Slice index 77
FLAIR MR image.
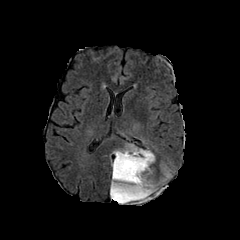
T1-weighted MR.
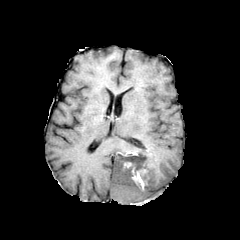
Post-contrast T1-weighted magnetic resonance.
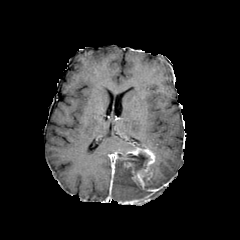
T2-weighted MR.
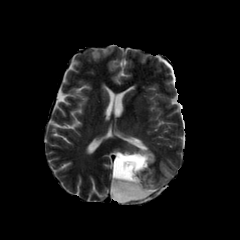
non-enhancing tumor core: [x1=111, y1=151, x2=157, y2=201] | enhancing tumor: [x1=119, y1=199, x2=139, y2=203], [x1=112, y1=152, x2=119, y2=177], [x1=126, y1=149, x2=153, y2=165], [x1=135, y1=172, x2=144, y2=186] | edema: [x1=113, y1=178, x2=145, y2=193], [x1=114, y1=145, x2=137, y2=152], [x1=150, y1=174, x2=161, y2=187]